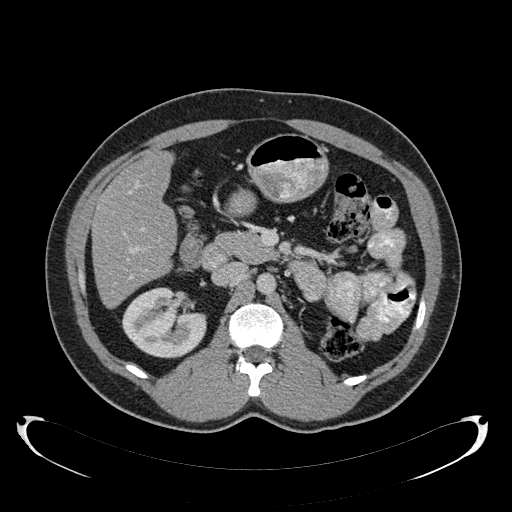

CT

The liver appears at left=92, top=152, right=176, bottom=307. The kidney appears at left=123, top=288, right=205, bottom=357.